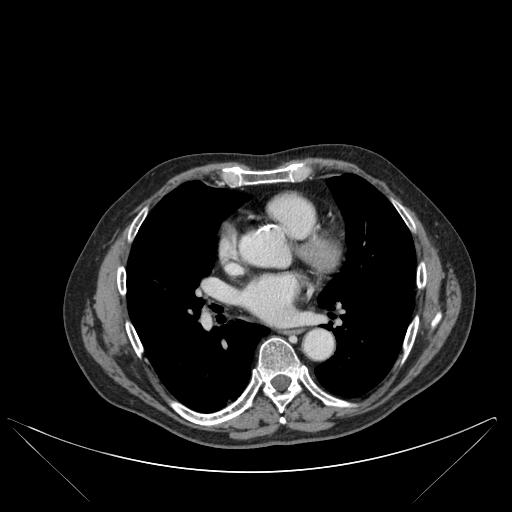
CT image
bone:
  - [403,317,418,359]
  - [126,323,142,355]
  - [225,165,301,185]
  - [117,267,125,294]
  - [172,338,350,425]
  - [398,205,413,226]
  - [432,314,440,325]
  - [417,263,426,287]
  - [129,209,146,238]
lung:
  - [315,174,415,397]
  - [127,181,269,412]